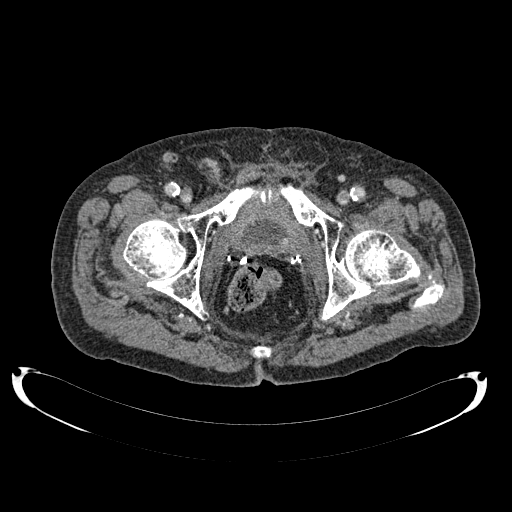
CT scan slice
urinary bladder: [243, 219, 285, 244]